T2-weighted MR.
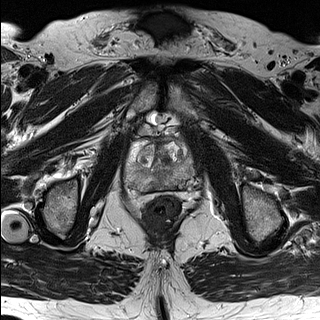
ADC magnetic resonance.
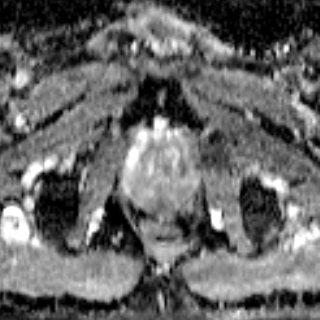
Annotated regions:
- prostate transition zone: 137 140 190 174
- prostate peripheral zone: 125 141 192 189